Slice 95 of 247; Abdomen; CT image 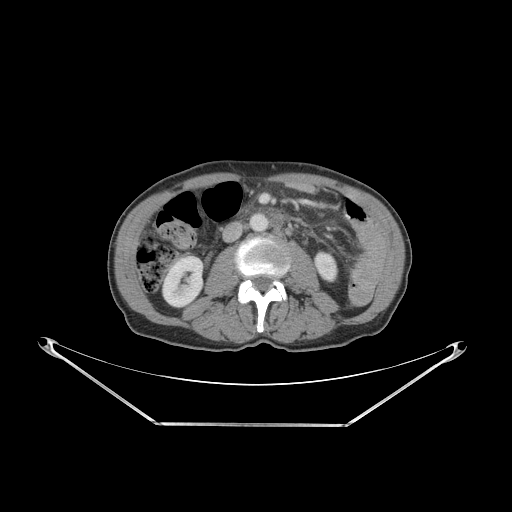
Kidney: bounding box rect(315, 254, 335, 280); rect(163, 256, 202, 306).
Bone: bounding box rect(236, 238, 287, 331).